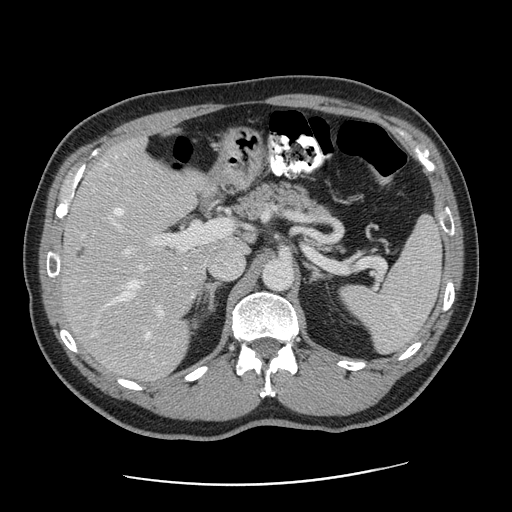 512x512 px. Liver. CT image. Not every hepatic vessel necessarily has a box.
liver tumor: 72, 243, 89, 261 | hepatic vessel: 141, 264, 144, 268; 115, 208, 122, 214; 150, 219, 232, 252; 106, 164, 107, 165; 116, 280, 138, 300; 202, 244, 247, 278; 124, 249, 130, 253; 158, 307, 163, 314; 146, 333, 150, 338